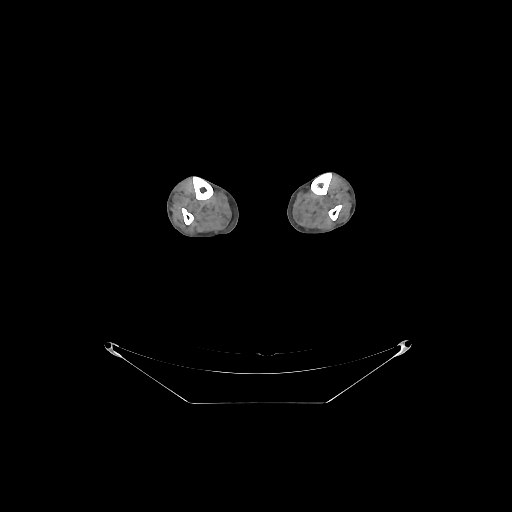 CT image
Bone — 193 177 213 199, 182 208 193 224, 311 173 331 195, 328 205 341 220.